Slice 82/155; Head; Image size 240x240
FLAIR MR.
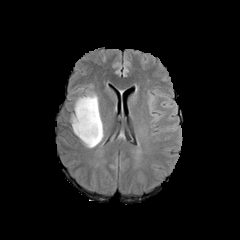
T1-weighted magnetic resonance.
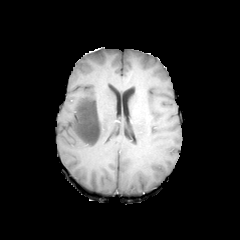
Post-contrast T1-weighted magnetic resonance.
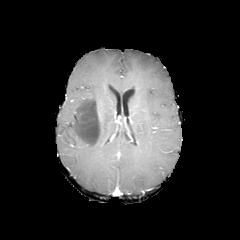
T2-weighted MR image.
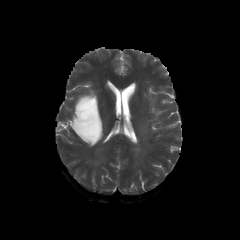
The non-enhancing tumor core appears at (72,96,101,141). 2 edema regions appear at (69,89,106,149), (149,98,157,119).